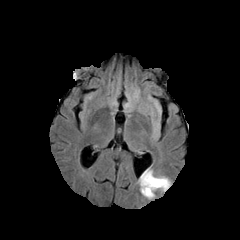
FLAIR MR image.
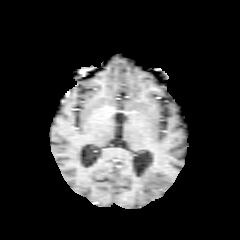
T1-weighted MR image.
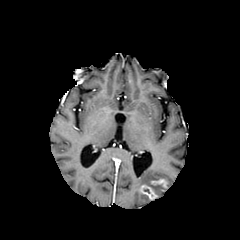
Post-contrast T1-weighted MR of the same slice.
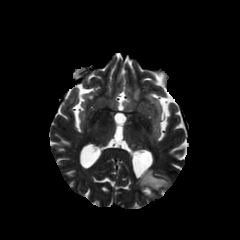
T2-weighted magnetic resonance.
240x240
Edema — box(136, 165, 171, 199).
Enhancing tumor — box(150, 179, 167, 187); box(141, 185, 155, 198).